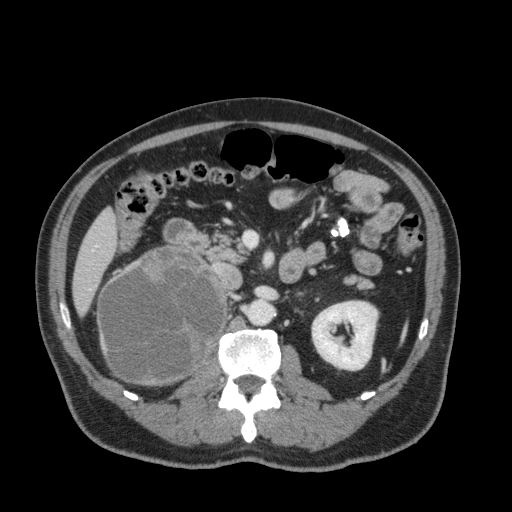

Computed tomography
Liver = <bbox>74, 209, 116, 312</bbox>.
Kidney = <bbox>312, 301, 377, 369</bbox>.